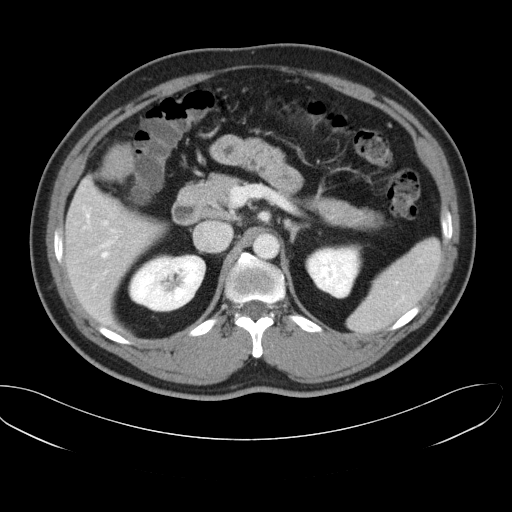

Abdomen. CT slice. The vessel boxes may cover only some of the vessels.
6 hepatic vessel regions are bounded by 101 220 107 225, 82 206 90 230, 102 251 108 257, 100 318 105 321, 100 229 121 248, 97 270 107 278. The liver tumor is located at 104 146 132 179.